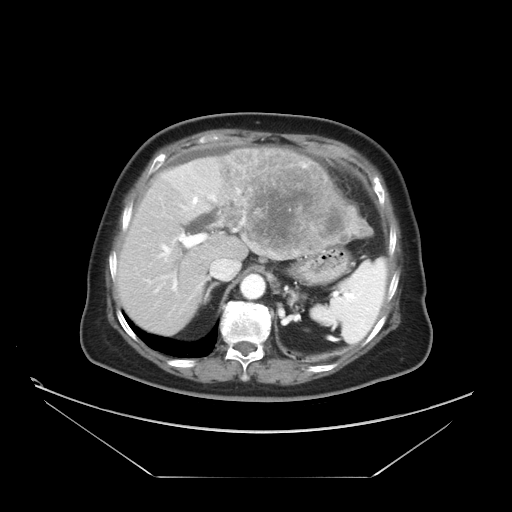 CT; Abdomen

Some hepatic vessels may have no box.
Segmented structures:
* hepatic vessel: box(164, 274, 176, 290); box(234, 229, 236, 230); box(211, 259, 222, 277); box(161, 244, 169, 254); box(179, 234, 190, 246); box(192, 198, 197, 202); box(241, 219, 243, 223)
* liver tumor: box(218, 147, 372, 259)